Field of view 360x360 mm. 512x512. CT slice.

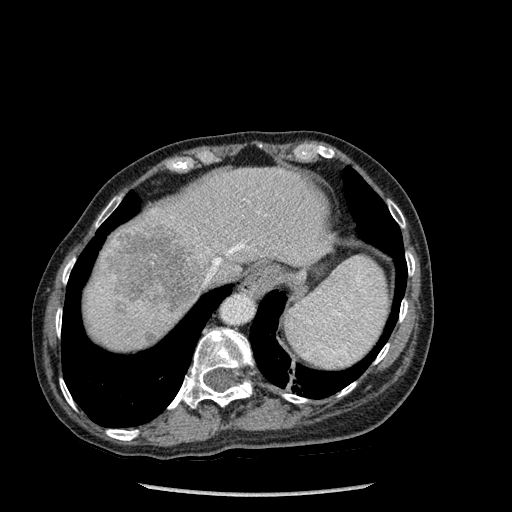 • liver: x1=82, y1=167, x2=338, y2=352
• bone: x1=168, y1=328, x2=253, y2=409; x1=62, y1=257, x2=75, y2=283; x1=388, y1=200, x2=405, y2=227; x1=399, y1=299, x2=408, y2=321; x1=405, y1=252, x2=415, y2=275; x1=106, y1=429, x2=138, y2=440; x1=282, y1=394, x2=307, y2=403; x1=55, y1=308, x2=61, y2=336; x1=374, y1=343, x2=389, y2=364; x1=95, y1=195, x2=121, y2=227; x1=60, y1=379, x2=75, y2=409; x1=338, y1=382, x2=356, y2=396
• lung: x1=61, y1=192, x2=231, y2=427; x1=250, y1=168, x2=407, y2=398
• liver lesion: x1=106, y1=219, x2=205, y2=310; x1=144, y1=332, x2=156, y2=342; x1=115, y1=302, x2=125, y2=313